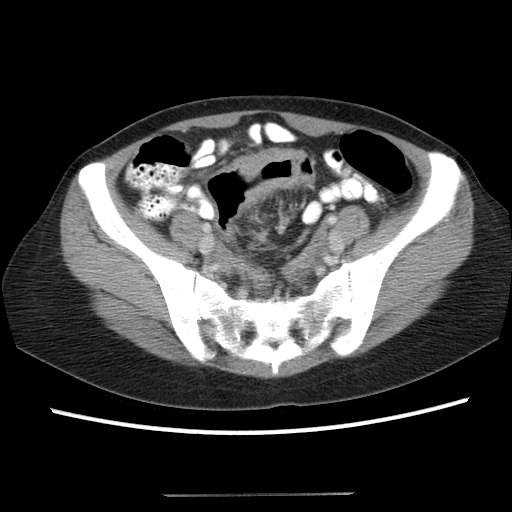 CT image
The colon tumor appears at bbox(225, 148, 313, 216).